Brain | Slice index 119
FLAIR MR.
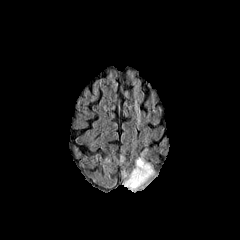
T1-weighted magnetic resonance.
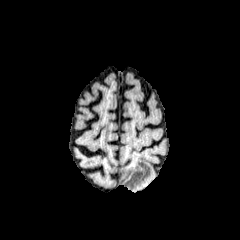
Post-contrast T1-weighted MRI.
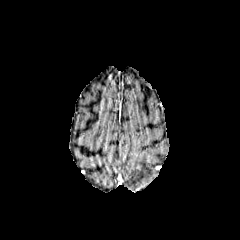
T2-weighted MR.
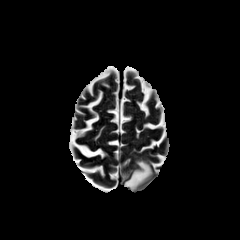
2 edema regions are located at 121,170,128,180; 122,158,154,192.